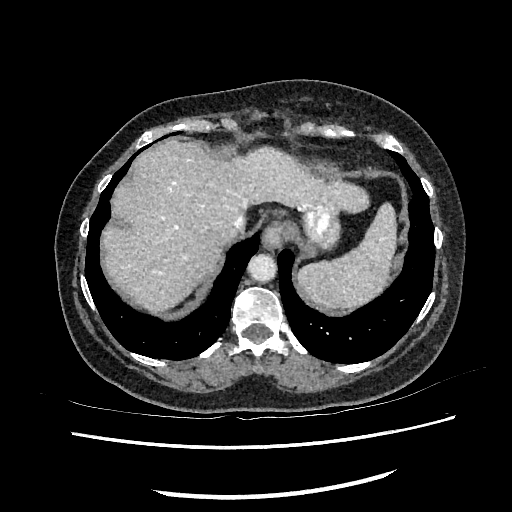 Abdomen, CT slice
Liver — {"x1": 102, "y1": 140, "x2": 368, "y2": 308}.